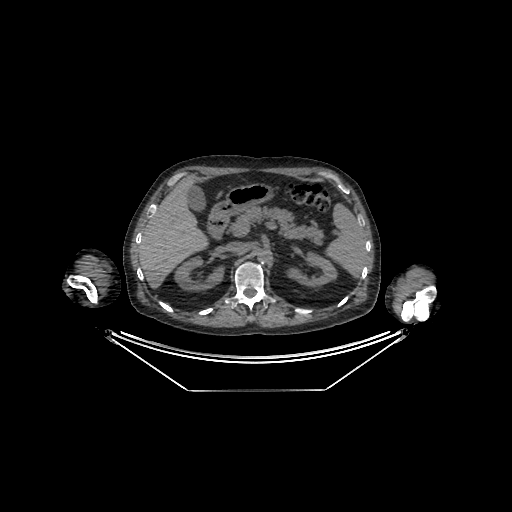
Image size 512x512 | Liver | CT

{
  "liver": [
    "136,176,208,287"
  ],
  "kidney": [
    "286,251,337,287",
    "174,256,224,291"
  ]
}